FLAIR magnetic resonance.
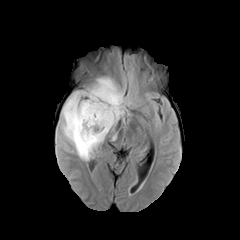
T1-weighted MRI.
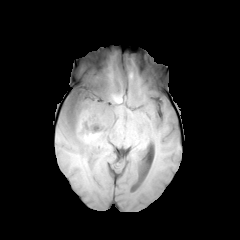
Post-contrast T1-weighted magnetic resonance.
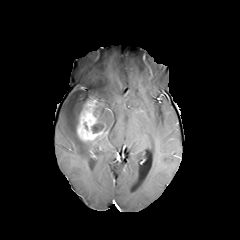
T2-weighted MR.
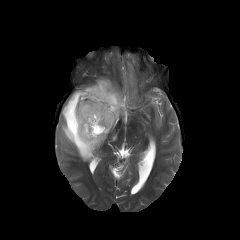
Brain | 240x240
2 non-enhancing tumor core regions are bounded by region(91, 117, 106, 133); region(84, 96, 103, 116). The enhancing tumor is located at region(77, 100, 105, 143). The edema is at region(55, 77, 131, 160).